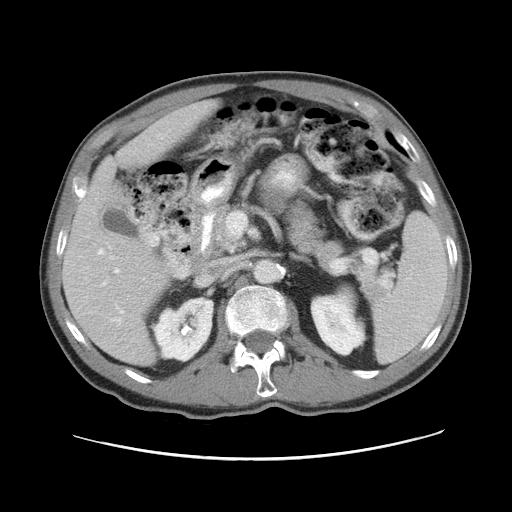

CT

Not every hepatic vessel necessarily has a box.
Hepatic vessel = (left=114, top=268, right=118, bottom=271), (left=113, top=317, right=120, bottom=324), (left=116, top=305, right=117, bottom=307), (left=98, top=250, right=103, bottom=254), (left=109, top=246, right=110, bottom=248), (left=102, top=281, right=106, bottom=285), (left=120, top=310, right=123, bottom=313).